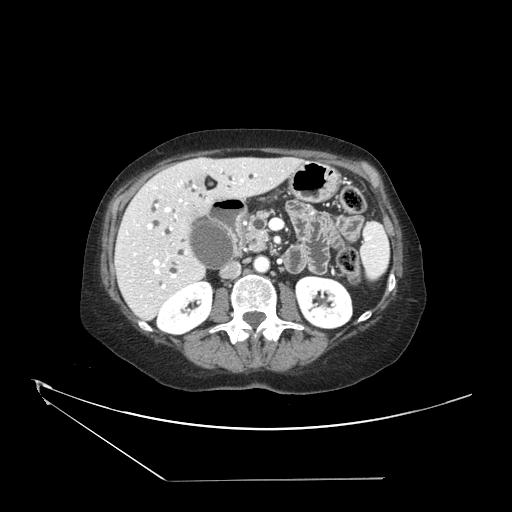

CT slice | Image size 512x512

pancreas:
  - (x1=248, y1=211, x2=270, y2=250)
  - (x1=271, y1=261, x2=277, y2=271)